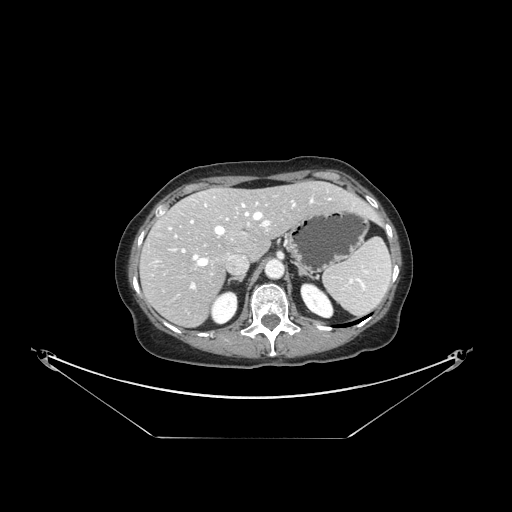

Computed tomography.
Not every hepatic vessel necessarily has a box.
4 hepatic vessel regions are located at [x1=254, y1=213, x2=260, y2=218], [x1=216, y1=227, x2=223, y2=233], [x1=263, y1=222, x2=267, y2=225], [x1=191, y1=284, x2=194, y2=287].